FLAIR magnetic resonance.
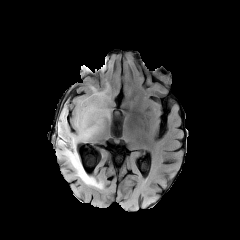
T1-weighted MRI.
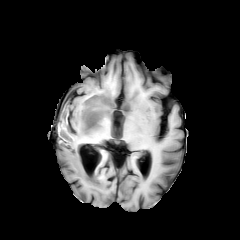
Post-contrast T1-weighted MR.
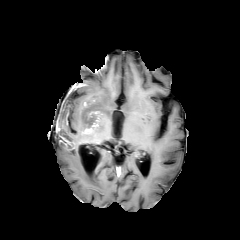
T2-weighted MR.
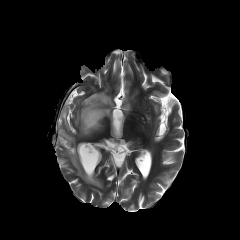
Brain.
enhancing tumor: [x1=84, y1=123, x2=96, y2=133] | non-enhancing tumor core: [x1=86, y1=113, x2=101, y2=127] | edema: [x1=56, y1=98, x2=109, y2=188]